FLAIR MR.
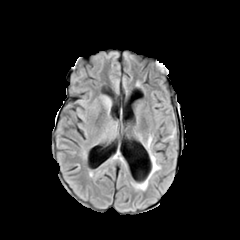
T1-weighted magnetic resonance.
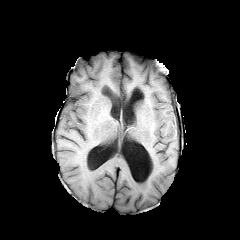
Post-contrast T1-weighted MR.
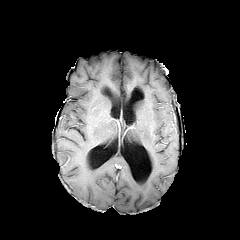
T2-weighted magnetic resonance.
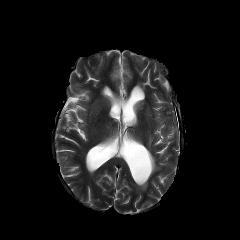
240x240
<segmentation>
  <edema>bbox(134, 135, 161, 190)</edema>
</segmentation>